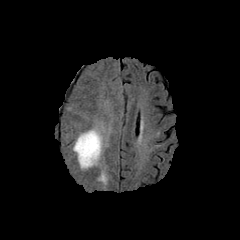
FLAIR MRI.
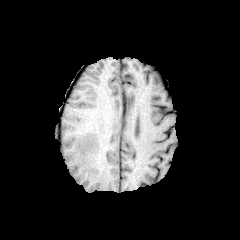
T1-weighted MR image.
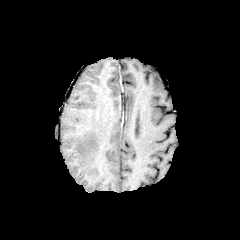
Post-contrast T1-weighted MR.
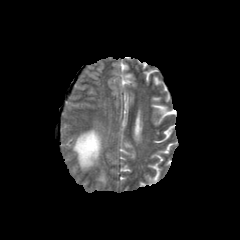
T2-weighted magnetic resonance.
Head
edema:
  - bbox(98, 173, 106, 182)
  - bbox(73, 129, 102, 169)